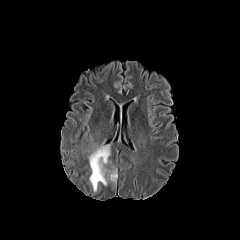
FLAIR MRI.
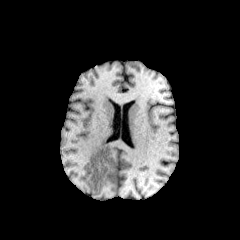
T1-weighted MR image of the same slice.
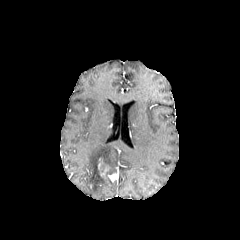
Post-contrast T1-weighted magnetic resonance.
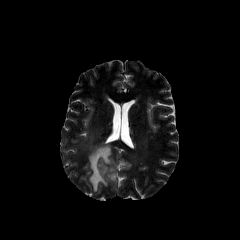
T2-weighted MR image of the same slice.
{
  "edema": [
    "(x1=87, y1=143, x2=112, y2=192)"
  ],
  "enhancing_tumor": [
    "(x1=108, y1=174, x2=116, y2=181)"
  ],
  "non-enhancing_tumor_core": [
    "(x1=98, y1=159, x2=106, y2=172)"
  ]
}